CT scan slice
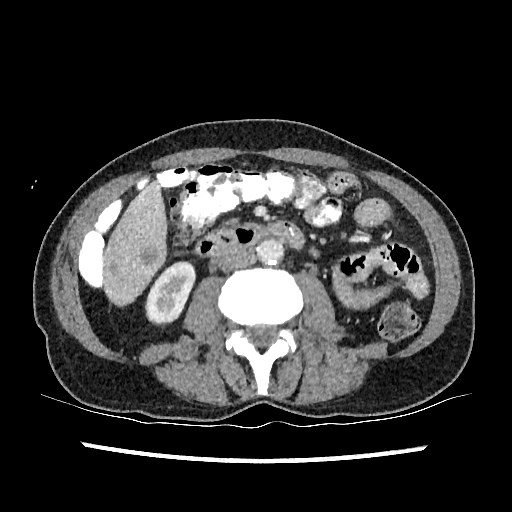
kidney: <bbox>147, 263, 194, 322</bbox> | liver: <bbox>103, 180, 166, 304</bbox> | focal liver lesion: <bbox>139, 245, 158, 265</bbox>